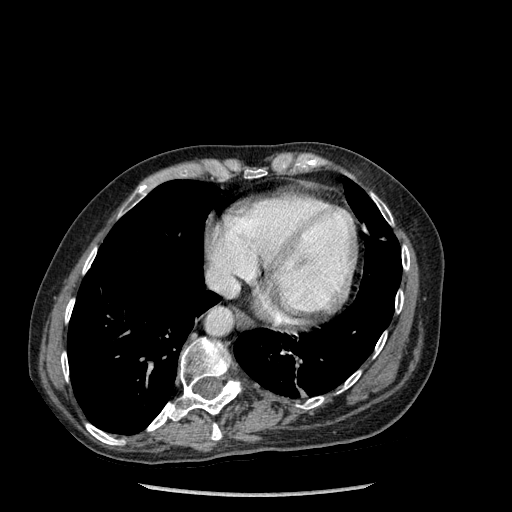

Thorax. 512x512 px. Computed tomography.

{
  "lung": [
    "[234,178,401,398]",
    "[67,180,223,434]"
  ],
  "bone": [
    "[296,396,324,409]",
    "[211,423,221,440]",
    "[370,193,393,224]",
    "[337,371,361,393]",
    "[395,290,403,313]",
    "[85,423,124,445]",
    "[61,352,68,381]",
    "[65,298,74,322]",
    "[402,245,409,270]",
    "[373,331,387,357]",
    "[244,169,266,178]",
    "[147,337,240,431]",
    "[118,184,146,216]",
    "[82,247,96,274]"
  ]
}